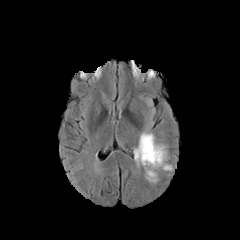
FLAIR magnetic resonance.
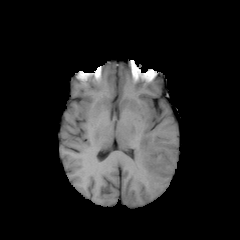
T1-weighted MR of the same slice.
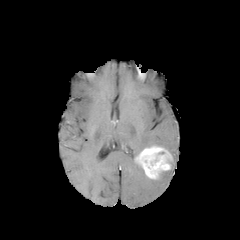
Post-contrast T1-weighted MR.
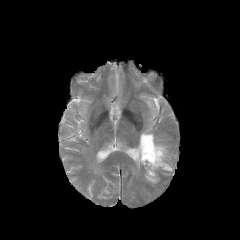
Same slice, T2-weighted MRI.
240x240 px.
<segmentation>
  <enhancing_tumor>(134, 144, 174, 180)</enhancing_tumor>
  <edema>(133, 122, 168, 155)</edema>
</segmentation>